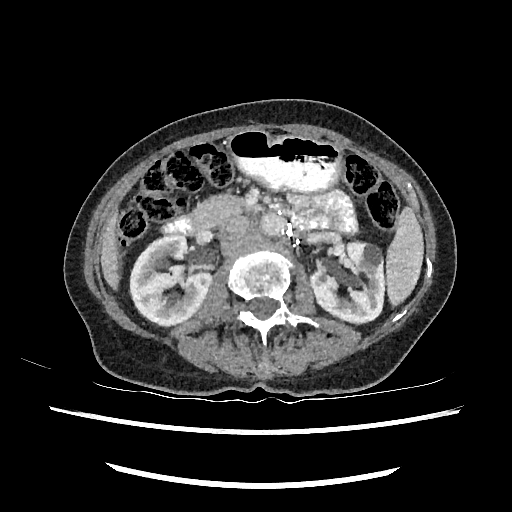
512x512 px. CT image.
Kidney: bounding box 130,236,210,325; 311,243,384,322.
Liver: bounding box 101,214,117,287.